Image size 240x240, Slice 67 of 155, Brain, Field of view 240x240 mm
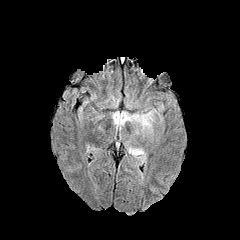
FLAIR magnetic resonance.
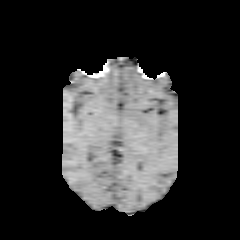
T1-weighted MRI of the same slice.
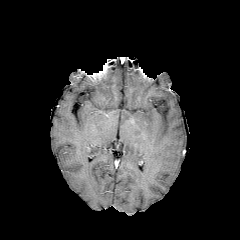
Post-contrast T1-weighted magnetic resonance of the same slice.
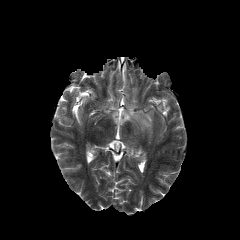
Same slice, T2-weighted magnetic resonance.
• enhancing tumor: 128 116 148 128
• edema: 105 91 121 108, 123 141 147 164, 124 85 138 109, 109 108 157 142